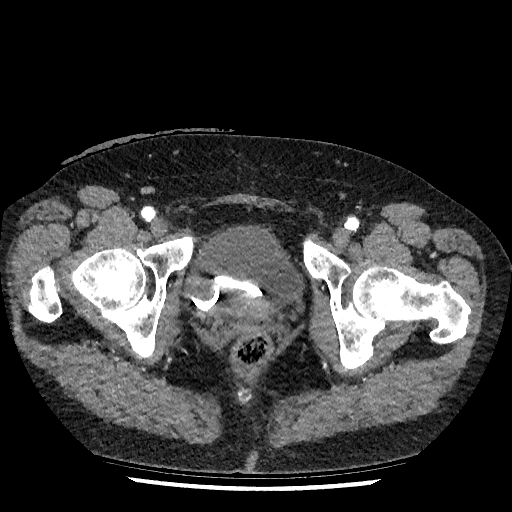
CT slice, Pelvis, Image size 512x512

urinary_bladder:
  - rect(203, 290, 242, 323)
  - rect(188, 225, 296, 304)